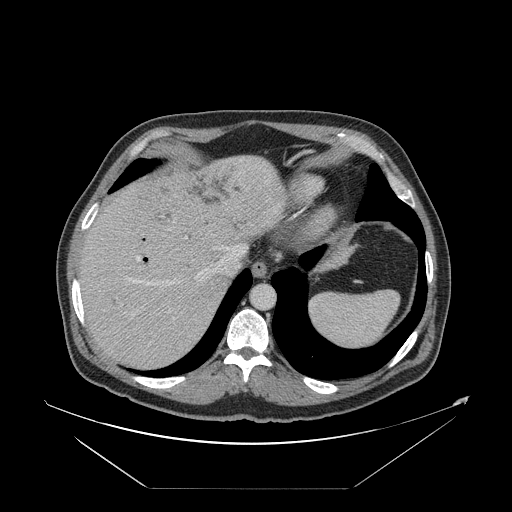
CT scan slice
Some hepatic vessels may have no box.
7 hepatic vessel regions appear at left=138, top=310, right=140, bottom=311; left=172, top=318, right=174, bottom=320; left=116, top=297, right=117, bottom=299; left=136, top=256, right=141, bottom=261; left=126, top=278, right=180, bottom=286; left=196, top=244, right=246, bottom=281; left=166, top=228, right=171, bottom=230.